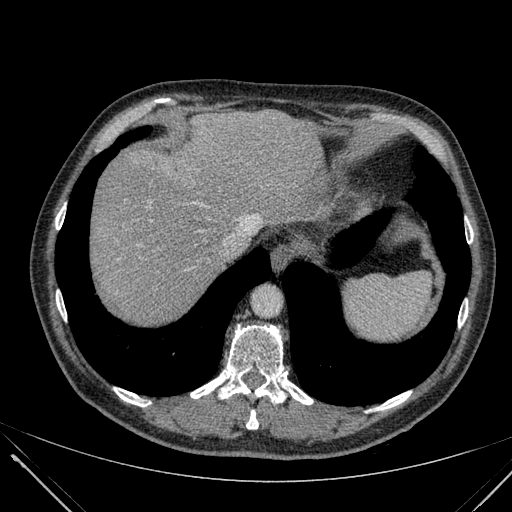 Computed tomography | 512x512 px | Abdomen
<segmentation>
  <liver><bbox>90, 109, 327, 325</bbox></liver>
</segmentation>